T2-weighted MRI.
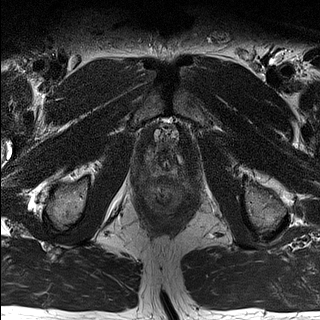
ADC MR.
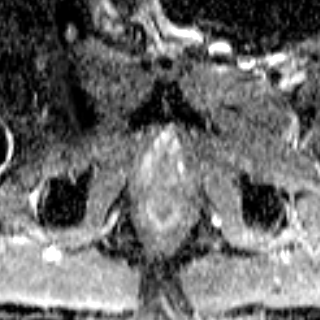
Annotated regions:
- prostate transition zone: (153,146,177,170)
- prostate peripheral zone: (148,147,182,174)